Slice 36 of 86, CT, 512x512 px, Liver

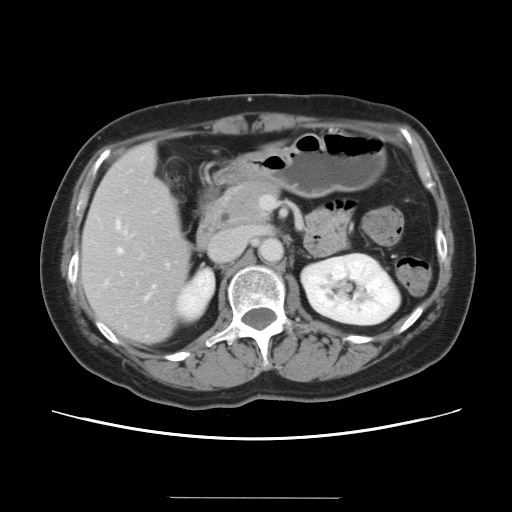 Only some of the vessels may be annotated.
9 hepatic vessel regions are bounded by [152, 286, 155, 288], [116, 219, 119, 228], [117, 249, 122, 253], [145, 295, 149, 300], [120, 273, 121, 275], [140, 252, 143, 258], [166, 264, 168, 267], [123, 231, 132, 238], [103, 282, 107, 285].